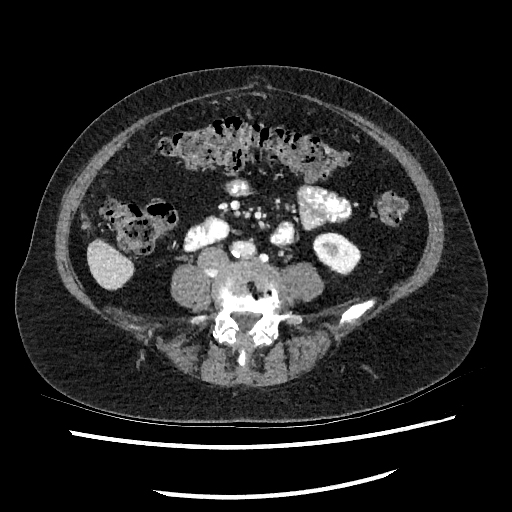 CT scan slice | 512x512 | Liver
The liver is bounded by 88 241 132 288. The kidney is bounded by 314 233 359 272.